CT image. Liver. Slice 59/161. 512x512. Field of view 369 mm wide, 1.50 mm slice spacing.
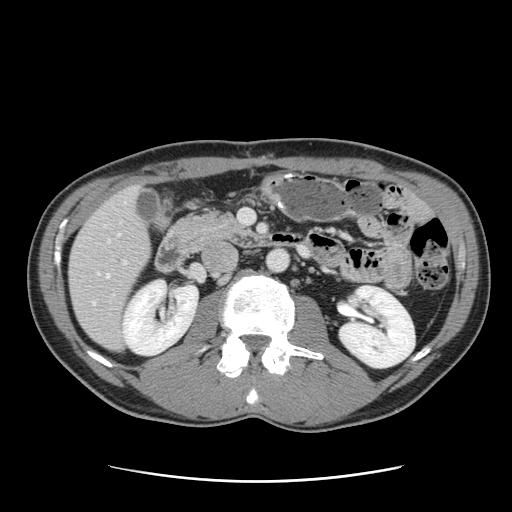 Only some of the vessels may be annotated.
Hepatic vessel at rect(106, 274, 109, 276); rect(92, 301, 94, 307); rect(108, 240, 109, 241); rect(122, 260, 125, 263).